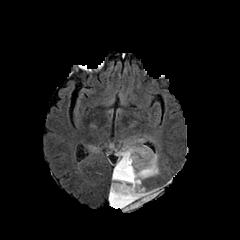
FLAIR MR.
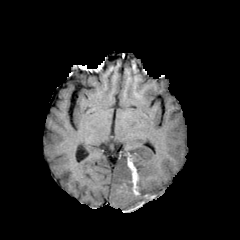
T1-weighted MR image of the same slice.
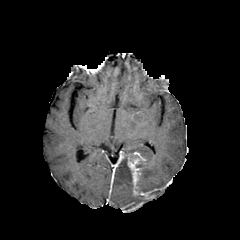
Post-contrast T1-weighted MR image of the same slice.
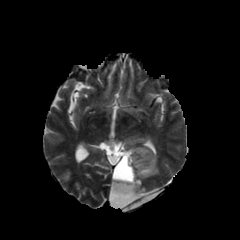
T2-weighted MRI.
240x240 px
Non-enhancing tumor core: 136,154,147,182; 114,147,147,208.
Enhancing tumor: 112,151,124,183; 128,159,141,187.
Edema: 109,140,161,201; 108,178,131,211.